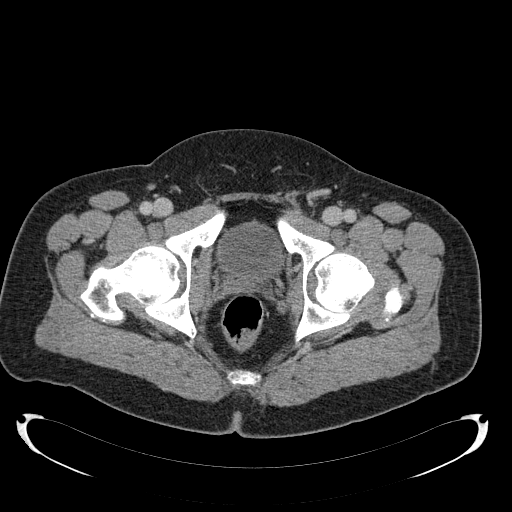

CT slice.
Urinary bladder at x1=215 y1=222 x2=284 y2=296.